CT image

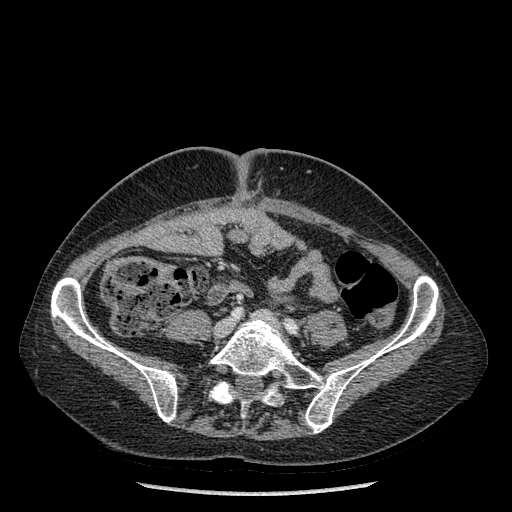
Bone: region(51, 277, 177, 422); region(256, 383, 281, 405); region(209, 382, 238, 403); region(210, 275, 438, 433); region(241, 399, 251, 417).